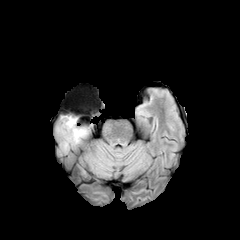
FLAIR magnetic resonance.
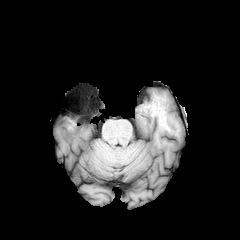
T1-weighted MRI.
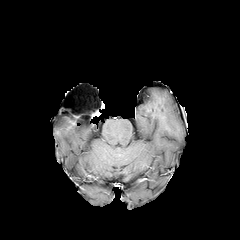
Post-contrast T1-weighted MRI of the same slice.
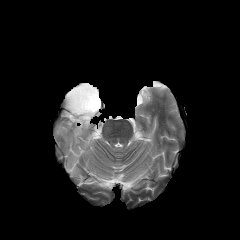
Same slice, T2-weighted magnetic resonance.
{
  "edema": [
    "(x1=57, y1=114, x2=87, y2=152)"
  ]
}